MR | 36x55 | Medial temporal lobe 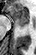 posterior hippocampus: bbox(21, 27, 22, 28) | anterior hippocampus: bbox(7, 6, 29, 26)